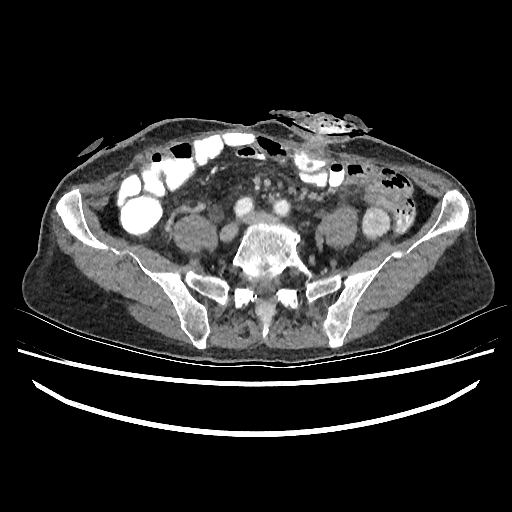 Computed tomography. Abdomen. <segmentation>
  <kidney>(363, 208, 389, 236), (390, 251, 403, 257)</kidney>
</segmentation>